Slice 107/155
FLAIR MR image.
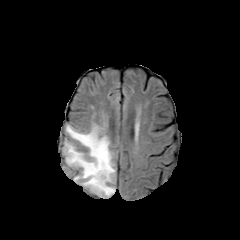
T1-weighted magnetic resonance.
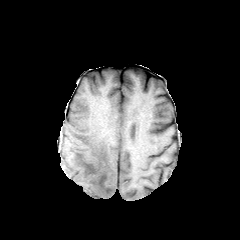
Post-contrast T1-weighted MRI.
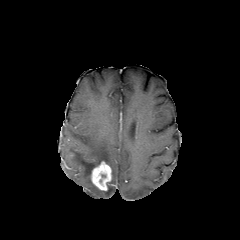
T2-weighted MR.
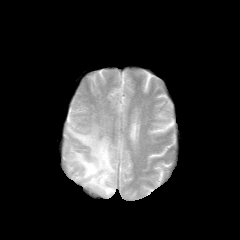
edema: 64 122 115 198 | enhancing tumor: 90 161 111 190